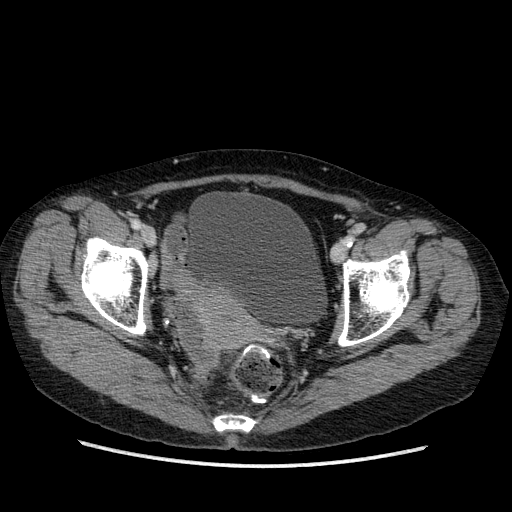
Computed tomography | 512x512 px
Urinary bladder — x1=184, y1=190, x2=327, y2=325.